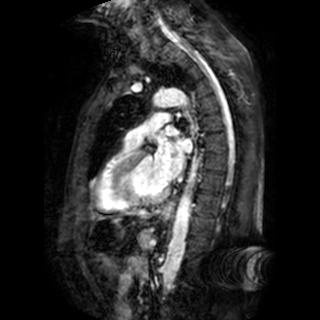

Magnetic resonance, Cardiac

Left atrium — bbox(155, 137, 191, 180); bbox(168, 128, 178, 135).